Slice 61 of 155.
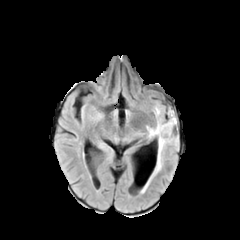
FLAIR MR image.
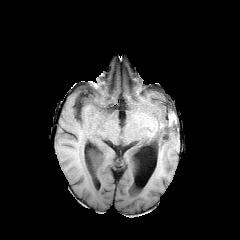
T1-weighted MRI of the same slice.
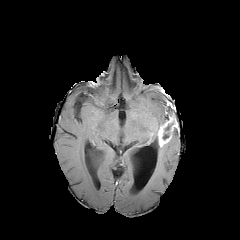
Post-contrast T1-weighted MR.
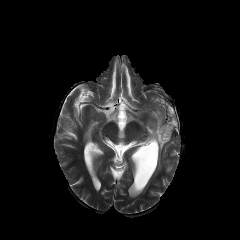
T2-weighted MR of the same slice.
<segmentation>
  <edema>(140,134,178,193), (146,126,157,139), (153,104,171,127)</edema>
  <enhancing_tumor>(156,116,175,145)</enhancing_tumor>
  <non-enhancing_tumor_core>(163,124,172,139)</non-enhancing_tumor_core>
</segmentation>